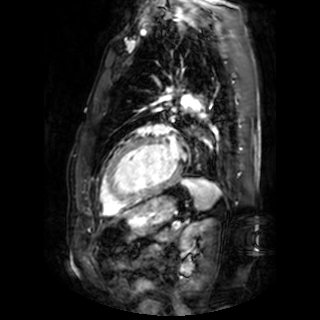 MRI; Cardiac

{"left_atrium": ["<box>169,141,179,158</box>"]}